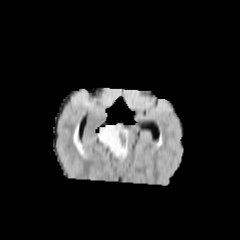
FLAIR MR.
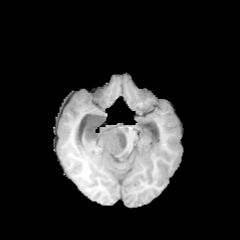
T1-weighted magnetic resonance.
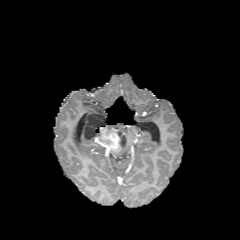
Post-contrast T1-weighted magnetic resonance of the same slice.
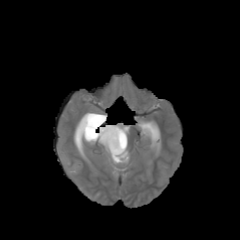
T2-weighted magnetic resonance.
Brain
edema:
  - bbox(79, 118, 85, 142)
  - bbox(98, 141, 128, 160)
  - bbox(112, 123, 129, 138)
enhancing_tumor:
  - bbox(95, 124, 121, 154)
non-enhancing_tumor_core:
  - bbox(118, 131, 129, 152)
  - bbox(82, 112, 107, 142)